CT scan slice. Slice index 150. 512x512 px. Abdomen.
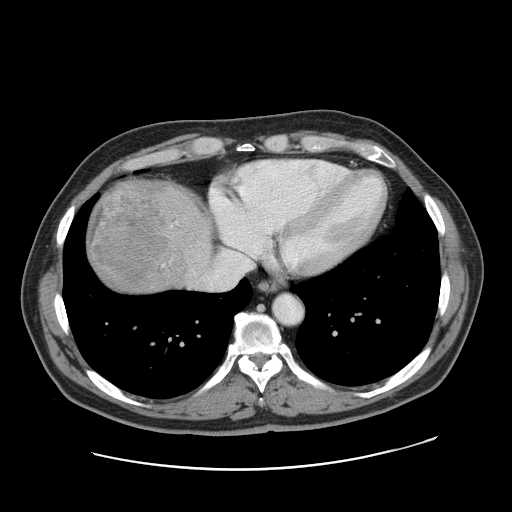
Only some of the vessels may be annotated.
Hepatic vessel: (174, 222, 176, 223), (170, 224, 173, 225).
Liver tumor: (89, 184, 164, 280).